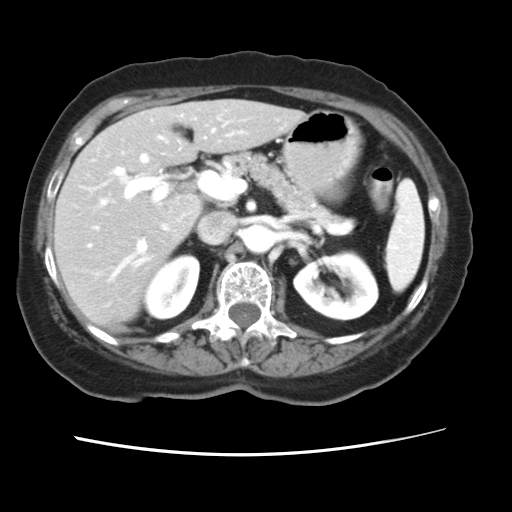

CT slice; Liver

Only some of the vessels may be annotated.
partial: true
hepatic_vessel:
  # 15 of 20 shown
  - box=[108, 239, 149, 281]
  - box=[88, 244, 91, 247]
  - box=[181, 115, 183, 117]
  - box=[99, 199, 107, 205]
  - box=[140, 154, 148, 163]
  - box=[217, 116, 219, 119]
  - box=[226, 131, 242, 136]
  - box=[223, 122, 226, 125]
  - box=[158, 136, 167, 142]
  - box=[134, 174, 143, 179]
  - box=[179, 142, 181, 149]
  - box=[212, 129, 215, 131]
  - box=[162, 224, 167, 229]
  - box=[111, 168, 122, 174]
  - box=[93, 227, 98, 229]